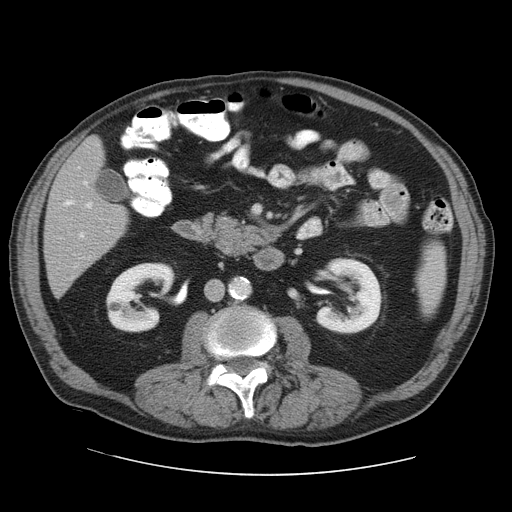
CT, Liver
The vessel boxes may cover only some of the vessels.
{"hepatic_vessel": ["left=87, top=202, right=91, bottom=207", "left=65, top=200, right=73, bottom=204", "left=84, top=182, right=86, bottom=184"]}